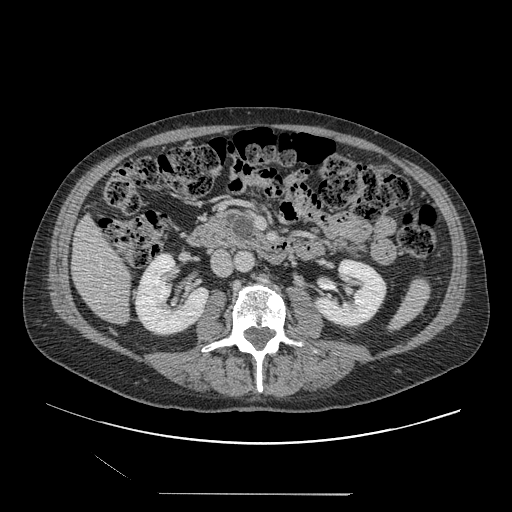

Computed tomography. pancreatic_tumor:
  - (232,216,254,240)
pancreas:
  - (209,208,265,251)